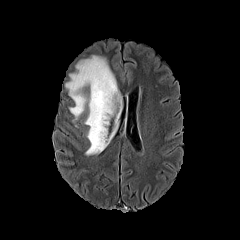
FLAIR MR.
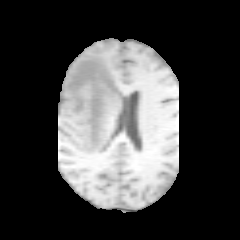
T1-weighted magnetic resonance.
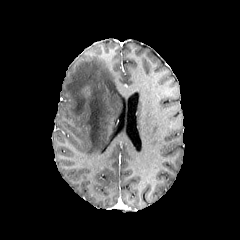
Post-contrast T1-weighted MR.
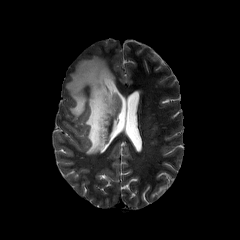
T2-weighted MRI of the same slice.
240x240 | Head
Segmented structures:
- edema: x1=65 y1=56 x2=121 y2=156